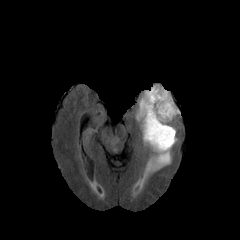
FLAIR magnetic resonance.
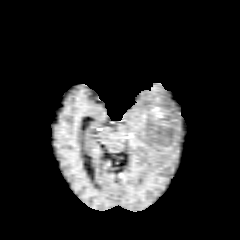
T1-weighted MR image.
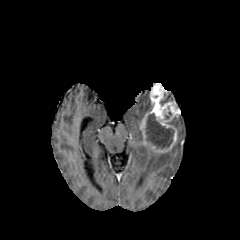
Post-contrast T1-weighted MR of the same slice.
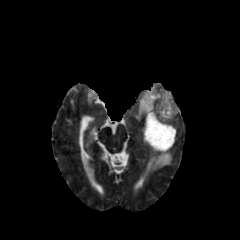
T2-weighted magnetic resonance.
Head.
Edema — l=136, t=147, r=171, b=187; l=135, t=90, r=149, b=122.
Enhancing tumor — l=140, t=83, r=180, b=153.
Non-enhancing tumor core — l=146, t=114, r=173, b=148.